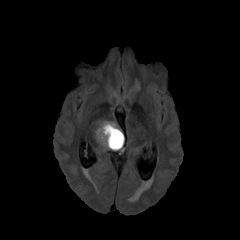
FLAIR magnetic resonance.
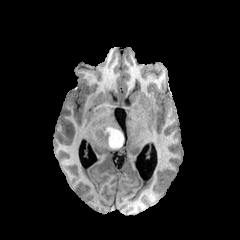
Same slice, T1-weighted MR image.
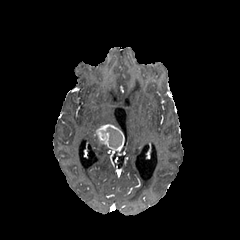
Post-contrast T1-weighted MR.
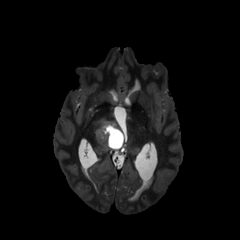
T2-weighted MR image.
240x240
enhancing_tumor:
  - box(94, 123, 124, 151)
edema:
  - box(93, 120, 123, 132)
  - box(92, 135, 110, 151)
non-enhancing_tumor_core:
  - box(102, 126, 122, 148)